Field of view 379x379 mm, 512x512, Computed tomography

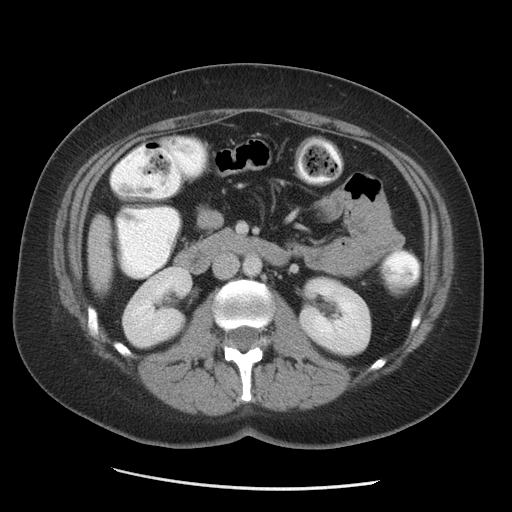 Annotated regions:
- kidney: (124,268,189,345), (300,279,369,354)
- liver: (88,216,110,283)